FLAIR MR.
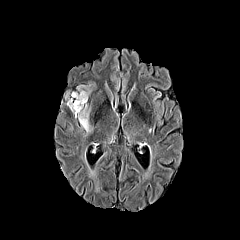
T1-weighted magnetic resonance.
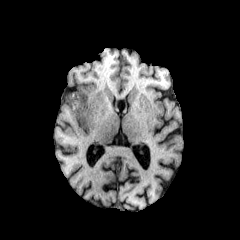
Post-contrast T1-weighted magnetic resonance.
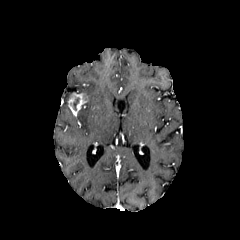
T2-weighted MR image.
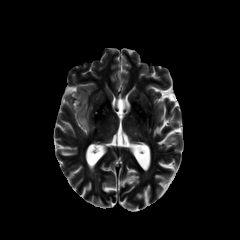
Image size 240x240
{"edema": ["[72,84,91,96]", "[75,103,93,136]"], "enhancing_tumor": ["[67,92,88,117]"]}